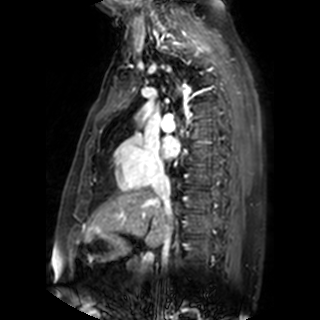
Heart, MR image
The left atrium is bounded by {"x1": 162, "y1": 135, "x2": 178, "y2": 157}.